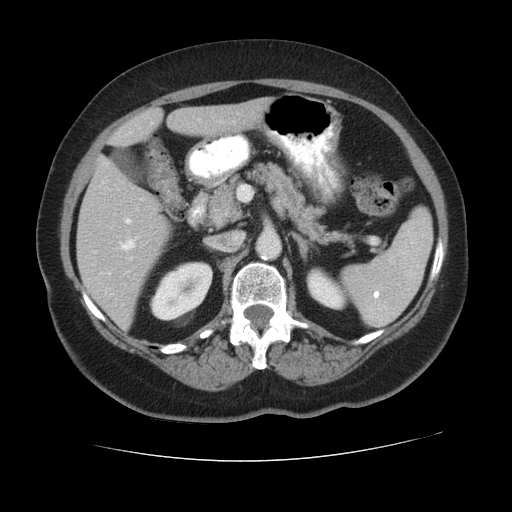
CT image, Image size 512x512
The pancreatic tumor is at rect(212, 205, 229, 229). 2 pancreas regions appear at rect(208, 176, 242, 226); rect(246, 164, 335, 239).